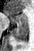
Hippocampus | MR
Posterior hippocampus at 13:26:28:41.
Anterior hippocampus at 5:10:28:25.